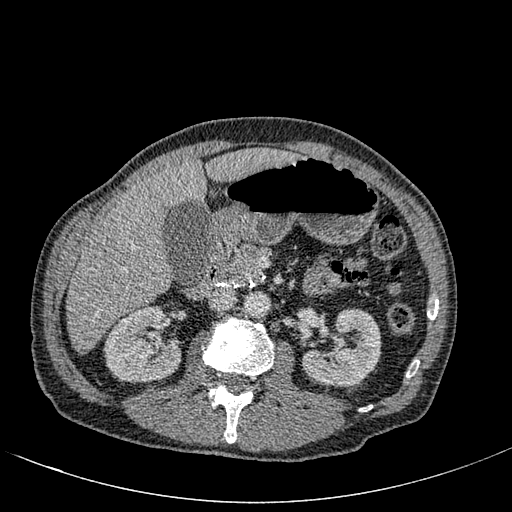
CT scan slice
Liver: l=67, t=148, r=295, b=352.
Kidney: l=104, t=307, r=180, b=381; l=301, t=308, r=380, b=386.